Head
FLAIR MRI.
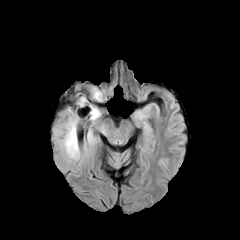
T1-weighted MR image.
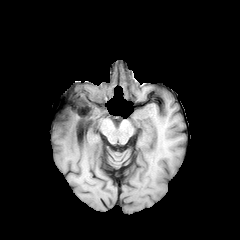
Post-contrast T1-weighted MR.
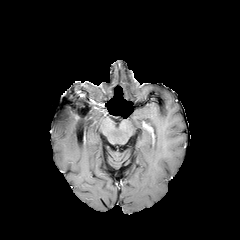
T2-weighted MR.
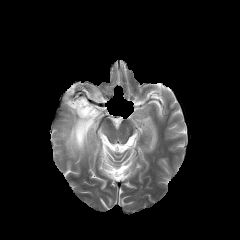
non-enhancing tumor core: bbox=[88, 106, 101, 118]; bbox=[77, 95, 96, 105] | edema: bbox=[53, 100, 101, 163]; bbox=[86, 87, 105, 109]